Slice 341/771, CT image
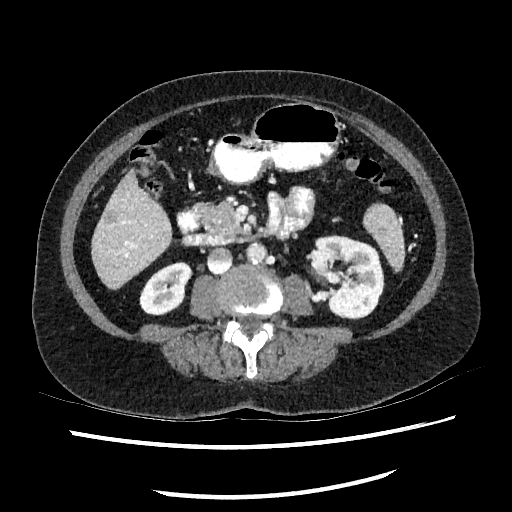

Segmented structures:
- liver: rect(92, 170, 170, 287)
- kidney: rect(140, 263, 190, 313); rect(312, 237, 382, 317)
- focal liver lesion: rect(105, 210, 116, 222)